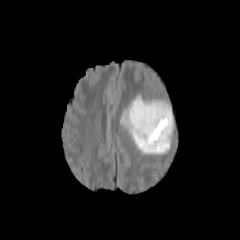
FLAIR magnetic resonance.
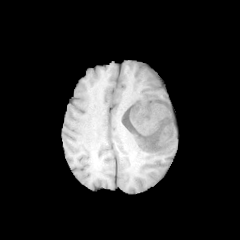
Same slice, T1-weighted MR image.
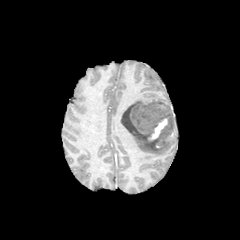
Post-contrast T1-weighted MRI.
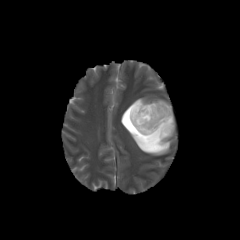
Same slice, T2-weighted magnetic resonance.
Non-enhancing tumor core: (121,100,174,144).
Edema: (119,96,171,155), (150,97,172,113).
Enhancing tumor: (147,117,168,141).